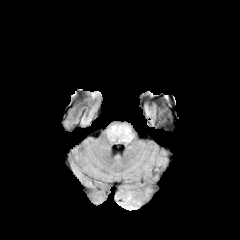
FLAIR MR.
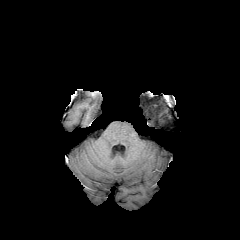
T1-weighted MR image of the same slice.
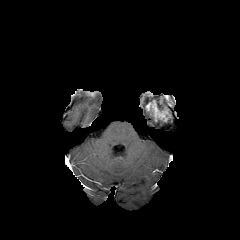
Post-contrast T1-weighted MR.
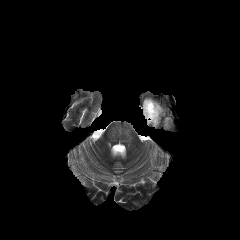
Same slice, T2-weighted MR image.
{
  "non-enhancing_tumor_core": [
    "box(151, 110, 164, 118)"
  ],
  "enhancing_tumor": [
    "box(145, 106, 157, 117)"
  ]
}